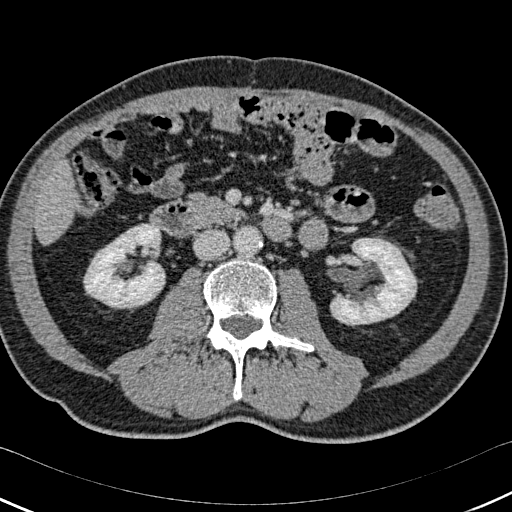 CT scan slice

<segmentation>
  <bone>rect(203, 260, 313, 399)</bone>
  <liver>rect(35, 164, 78, 244)</liver>
  <kidney>rect(84, 224, 164, 307); rect(331, 238, 416, 324)</kidney>
</segmentation>